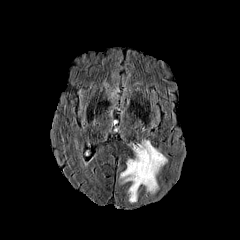
FLAIR MR image.
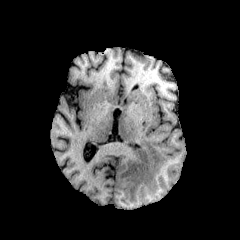
T1-weighted MRI of the same slice.
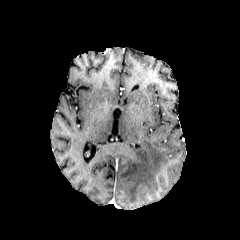
Post-contrast T1-weighted MR.
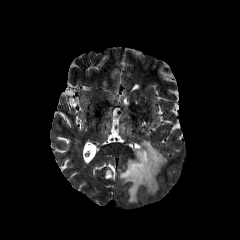
T2-weighted MR image of the same slice.
Head
* edema: x1=119, y1=140, x2=167, y2=203